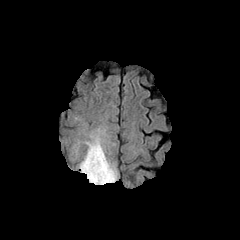
FLAIR magnetic resonance.
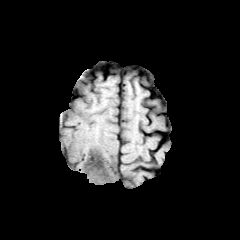
T1-weighted MRI of the same slice.
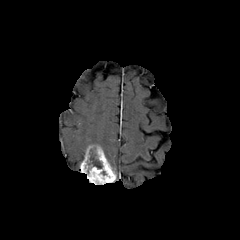
Post-contrast T1-weighted MRI.
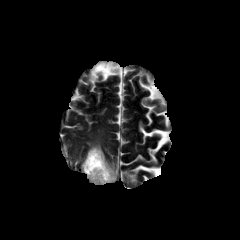
T2-weighted MR.
240x240 px, Head
Non-enhancing tumor core — (x1=87, y1=154, x2=101, y2=168).
Enhancing tumor — (x1=81, y1=144, x2=116, y2=184).
Edema — (x1=71, y1=124, x2=119, y2=177).